FLAIR MRI.
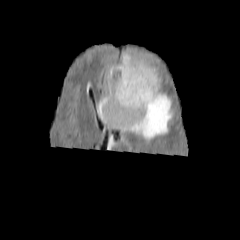
T1-weighted MR image.
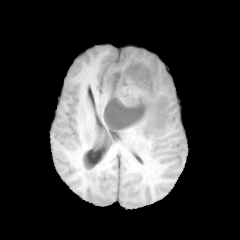
Post-contrast T1-weighted MR image.
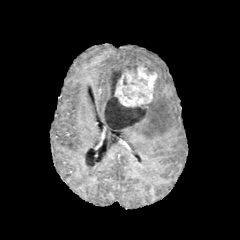
T2-weighted MR.
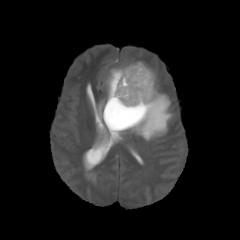
Image size 240x240
Edema: bounding box x1=98, y1=98, x2=105, y2=118; x1=119, y1=59, x2=148, y2=67; x1=108, y1=89, x2=175, y2=140.
Enhancing tumor: bounding box x1=115, y1=65, x2=156, y2=106.
Non-enhancing tumor core: bounding box x1=104, y1=63, x2=150, y2=129.